240x240 px, Head
FLAIR MRI.
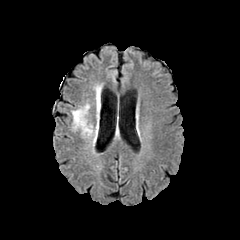
T1-weighted MR image.
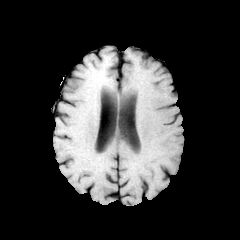
Post-contrast T1-weighted MR image.
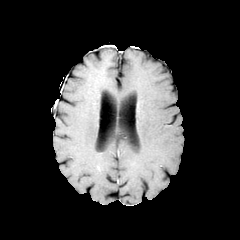
T2-weighted MR.
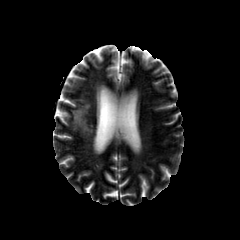
<segmentation>
  <edema>[73,85,101,141]</edema>
</segmentation>